Image size 512x512 | Slice 440/846 | Abdomen | CT

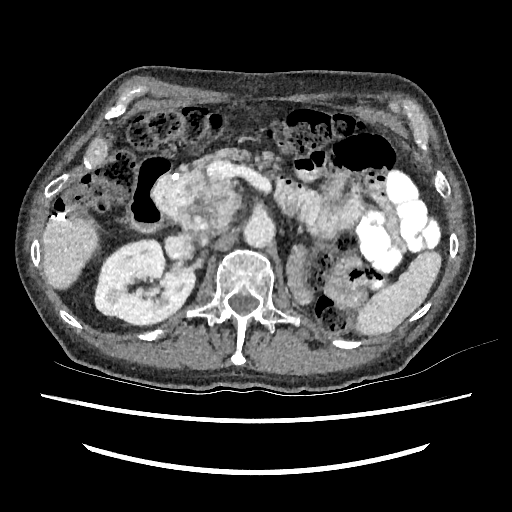 Segmented structures:
• liver: x1=43, y1=219, x2=98, y2=288
• kidney: x1=95, y1=240, x2=195, y2=324